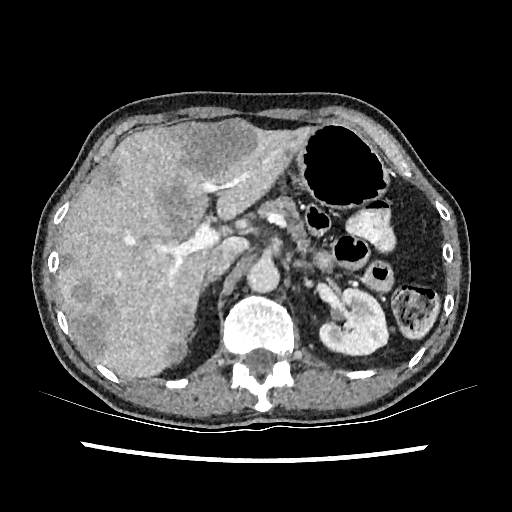

CT
Liver at (59, 128, 310, 376).
Hepatic lesion at (97, 294, 115, 309), (286, 130, 297, 140), (167, 310, 193, 360), (97, 160, 119, 186), (70, 314, 106, 361), (71, 278, 93, 302), (61, 253, 75, 268), (157, 182, 189, 231), (170, 120, 256, 177).
Kidney at (318, 284, 394, 358).